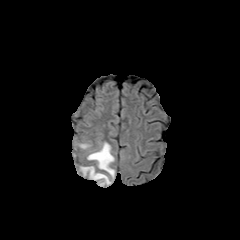
FLAIR MR image.
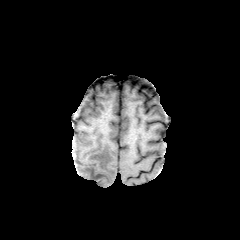
T1-weighted MR of the same slice.
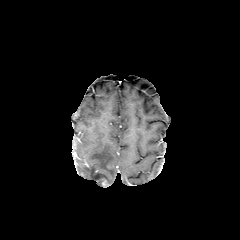
Post-contrast T1-weighted MRI.
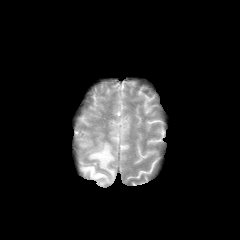
T2-weighted MR image.
Image size 240x240
Edema: (80,141,115,185).